FLAIR MRI.
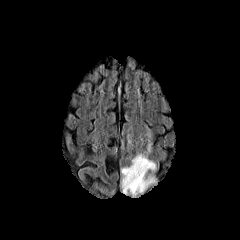
T1-weighted MR.
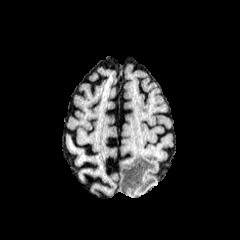
Post-contrast T1-weighted magnetic resonance.
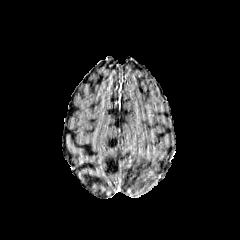
T2-weighted magnetic resonance.
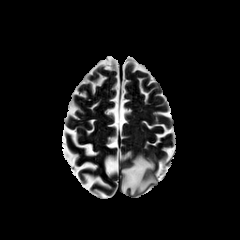
Brain | 240x240 px
Edema — l=119, t=153, r=157, b=197.